Image width 400 mm; Computed tomography
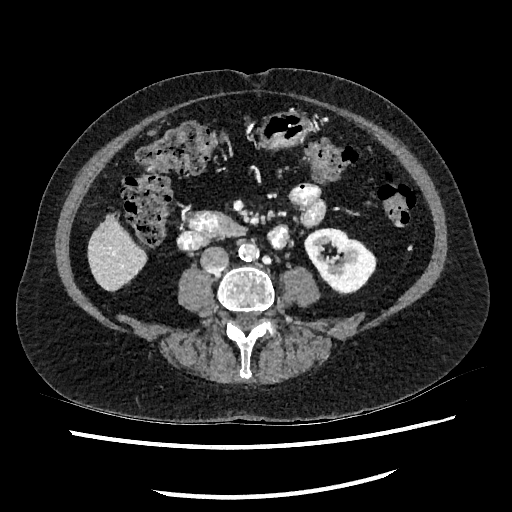 <segmentation>
  <kidney>305 224 374 292</kidney>
  <liver>88 220 144 290</liver>
</segmentation>